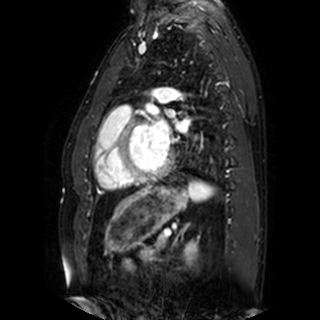
Heart; Magnetic resonance
* left atrium: left=166, top=109, right=174, bottom=117; left=175, top=122, right=187, bottom=132; left=149, top=119, right=169, bottom=149